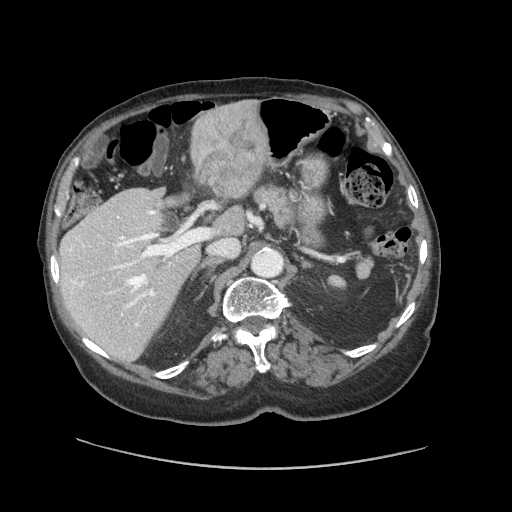
CT slice. Abdomen.
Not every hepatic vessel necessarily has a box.
<segmentation>
  <hepatic_vessel>[118, 264, 130, 268], [209, 239, 238, 255], [124, 242, 127, 242], [132, 234, 154, 240], [118, 243, 123, 244], [142, 228, 210, 257], [126, 274, 146, 290]</hepatic_vessel>
  <liver_tumor>[198, 112, 260, 194]</liver_tumor>
</segmentation>